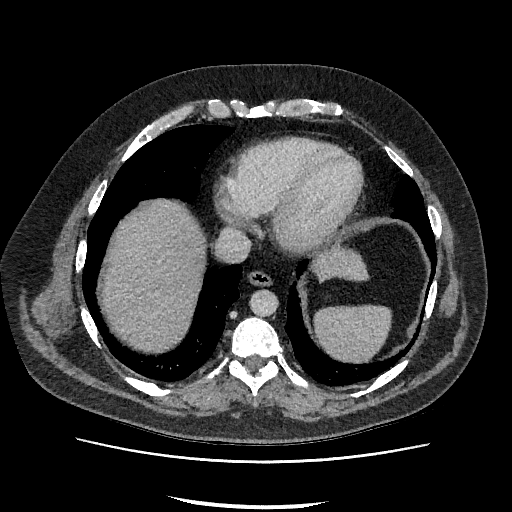
Liver; CT
2 liver regions are bounded by (102, 203, 203, 350), (314, 252, 366, 280).